Slice 3/15
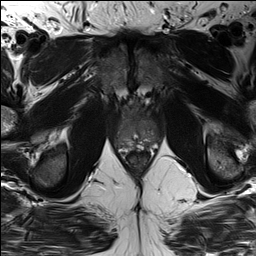
T2-weighted MR.
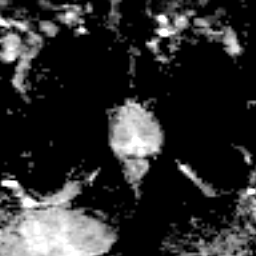
ADC MR.
The prostate transition zone is located at {"x1": 114, "y1": 110, "x2": 163, "y2": 148}.